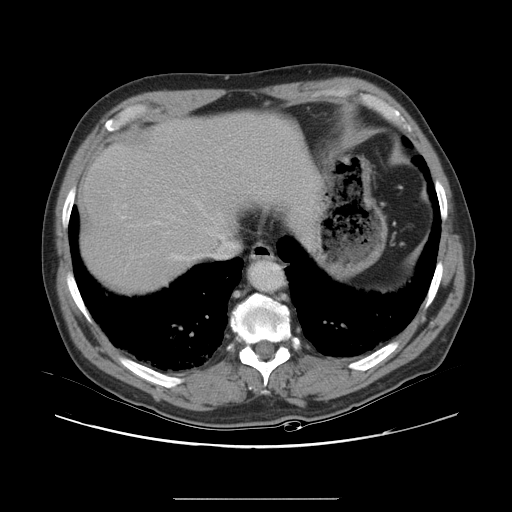 Abdomen; CT slice
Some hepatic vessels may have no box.
hepatic vessel: bbox(170, 244, 222, 260); bbox(197, 204, 210, 218); bbox(118, 214, 124, 219); bbox(207, 215, 224, 241); bbox(122, 205, 126, 207); bbox(123, 185, 124, 187)